FLAIR MR.
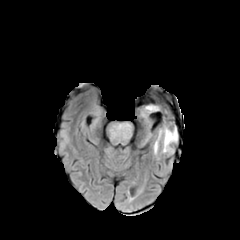
T1-weighted MR image.
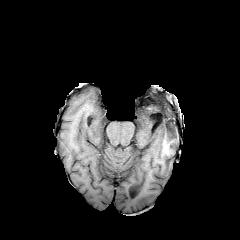
Post-contrast T1-weighted magnetic resonance.
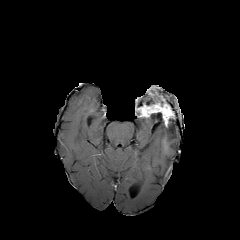
T2-weighted magnetic resonance.
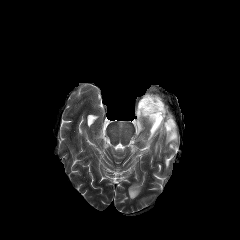
Head
2 edema regions appear at left=152, top=120, right=177, bottom=159; left=144, top=118, right=152, bottom=141. The non-enhancing tumor core is located at left=160, top=119, right=172, bottom=133. The enhancing tumor lies within left=138, top=102, right=172, bottom=125.